Liver, CT image
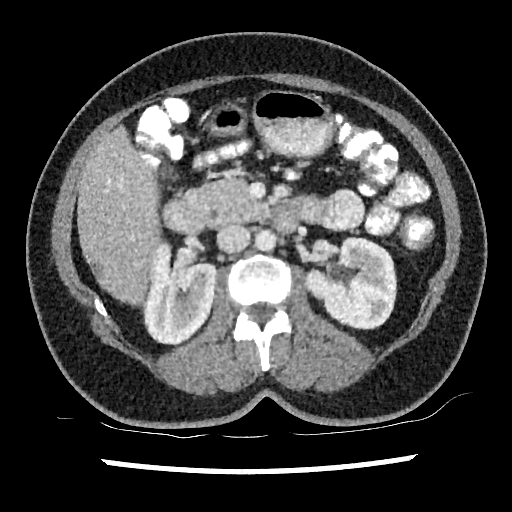

<segmentation>
  <liver>bbox=[78, 127, 159, 302]</liver>
  <liver_lesion>bbox=[92, 265, 102, 277]; bbox=[161, 165, 171, 178]</liver_lesion>
  <kidney>bbox=[307, 238, 395, 328]; bbox=[145, 245, 215, 343]</kidney>
</segmentation>